CT scan slice | Liver
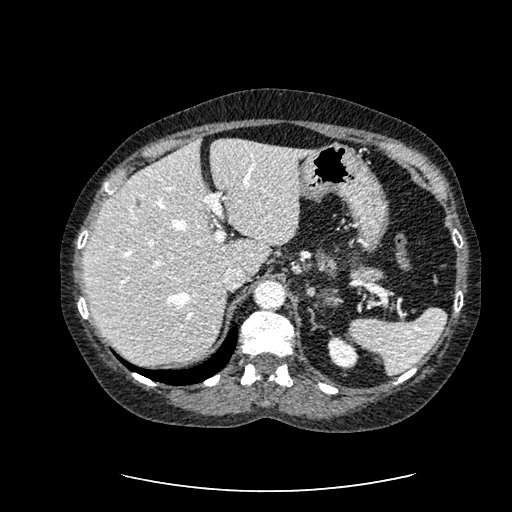 The focal liver lesion lies within <bbox>135, 197, 142, 207</bbox>. The liver lies within <bbox>83, 139, 314, 364</bbox>. The kidney is located at <bbox>328, 338, 356, 367</bbox>.